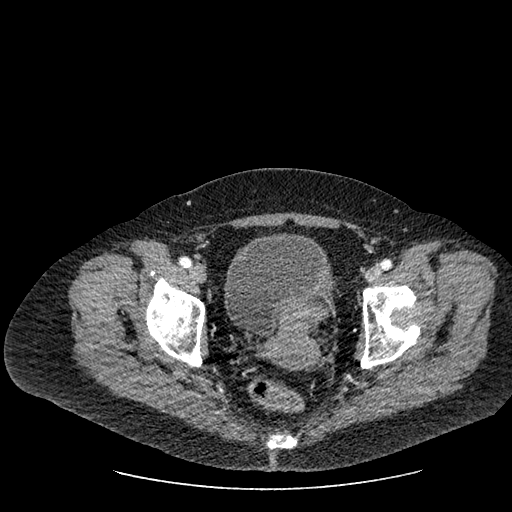
Pelvis. 512x512 px. CT slice.
* urinary bladder: rect(225, 232, 330, 335)